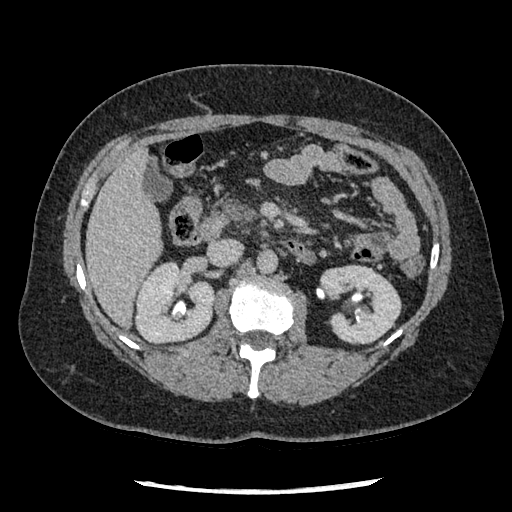 512x512. CT.
Pancreas — region(217, 197, 255, 223).